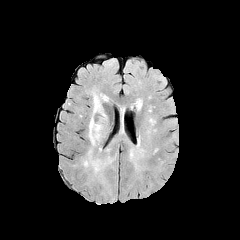
FLAIR magnetic resonance.
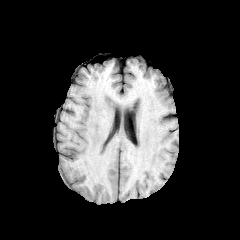
T1-weighted MR.
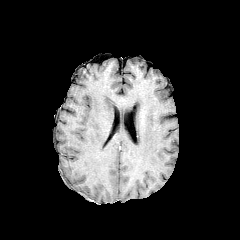
Post-contrast T1-weighted MR.
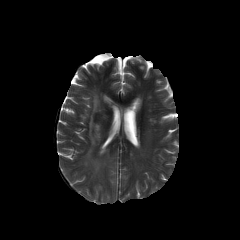
T2-weighted MRI.
Head
Findings:
• edema: box=[94, 161, 101, 171]; box=[83, 89, 109, 165]